Head; Slice index 94
FLAIR MR image.
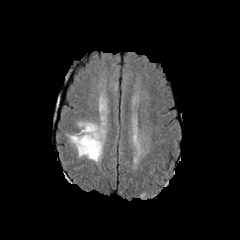
T1-weighted magnetic resonance.
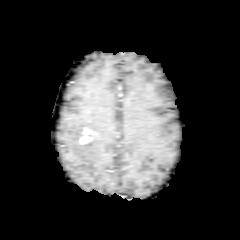
Post-contrast T1-weighted MR.
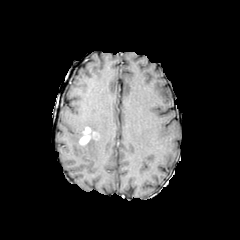
T2-weighted magnetic resonance.
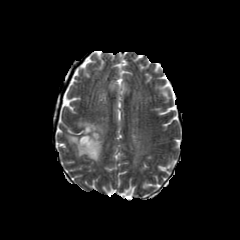
enhancing_tumor:
  - [79,125,98,146]
edema:
  - [79,123,98,132]
  - [69,134,103,161]